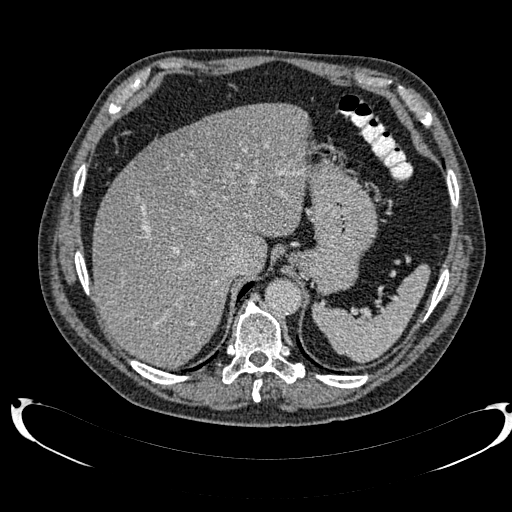

CT; 512x512

liver: (left=93, top=103, right=309, bottom=367), (left=152, top=128, right=182, bottom=144) | focal liver lesion: (left=136, top=108, right=268, bottom=216)